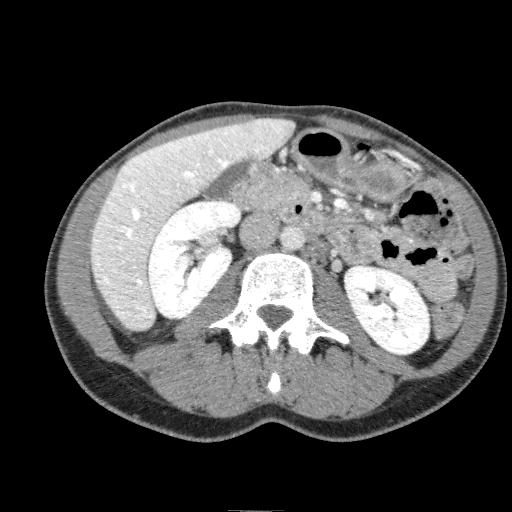 CT slice | Liver
The liver is bounded by bbox(90, 117, 295, 330). 2 kidney regions are located at bbox(345, 266, 428, 353); bbox(149, 201, 239, 317).